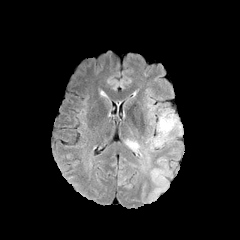
FLAIR MR image.
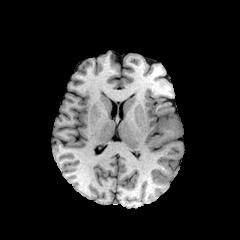
T1-weighted magnetic resonance.
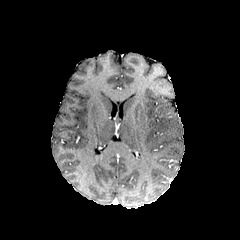
Post-contrast T1-weighted MRI of the same slice.
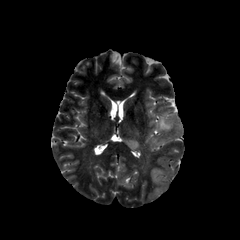
T2-weighted MRI.
Head, 240x240
3 edema regions are located at [124, 139, 140, 155], [154, 138, 164, 146], [159, 119, 173, 132].